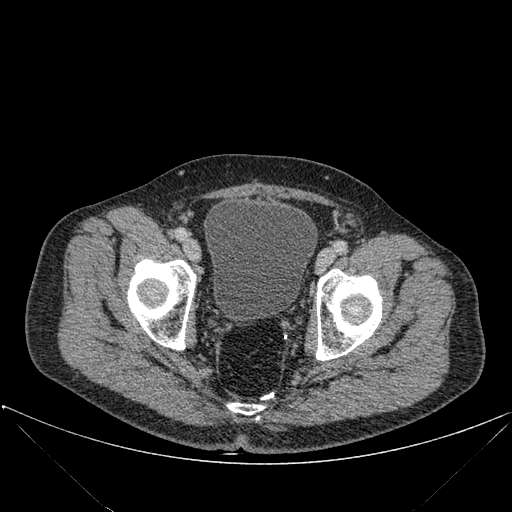
Image size 512x512 | Pelvis | CT
The urinary bladder lies within 204,196,317,320. 3 bone regions are located at 316,269,382,360; 127,259,195,349; 227,403,264,414.